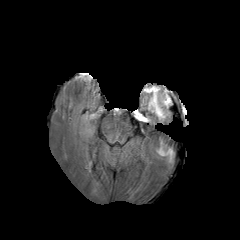
FLAIR MR.
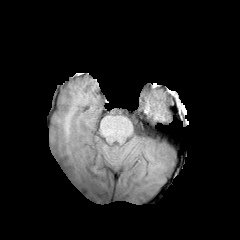
T1-weighted magnetic resonance of the same slice.
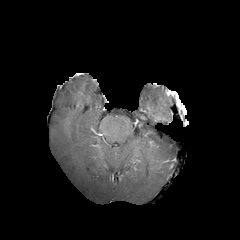
Post-contrast T1-weighted MRI.
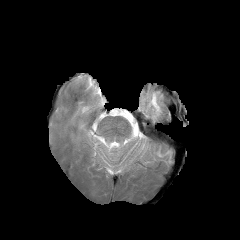
T2-weighted MR image.
Brain
Edema: bounding box bbox=[157, 145, 173, 163]; bbox=[142, 85, 171, 119].